Slice 437/624. Field of view 350 mm wide, 0.70 mm slice spacing. CT image.
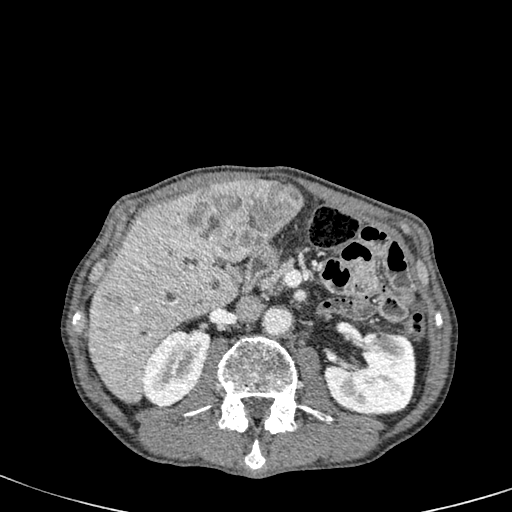 <segmentation>
  <kidney>left=142, top=331, right=209, bottom=406; left=325, top=327, right=414, bottom=413</kidney>
  <focal_liver_lesion>left=106, top=295, right=121, bottom=305; left=190, top=180, right=302, bottom=261</focal_liver_lesion>
  <liver>left=88, top=193, right=237, bottom=402; left=282, top=183, right=302, bottom=198</liver>
</segmentation>